Image size 240x240. Field of view 240 mm wide, 1.00 mm slice spacing.
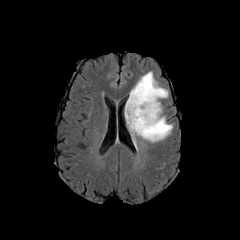
FLAIR MRI.
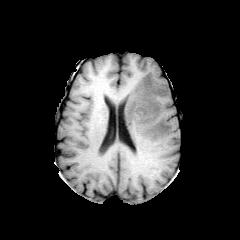
T1-weighted MR.
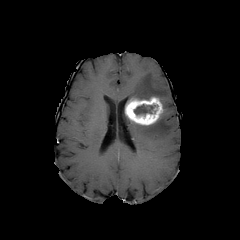
Post-contrast T1-weighted MR image of the same slice.
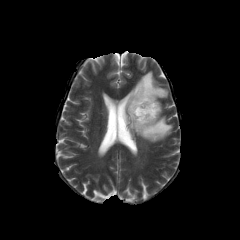
Same slice, T2-weighted magnetic resonance.
Non-enhancing tumor core = region(134, 104, 153, 114).
Enhancing tumor = region(124, 96, 163, 126).
Edema = region(126, 116, 173, 148); region(127, 71, 168, 99).